Lower abdomen; CT slice; Field of view 432 mm wide, 0.70 mm slice spacing 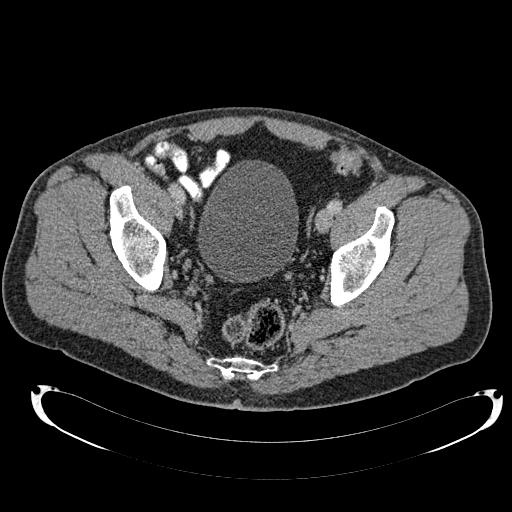 Urinary bladder: bounding box <box>197,160,298,281</box>.